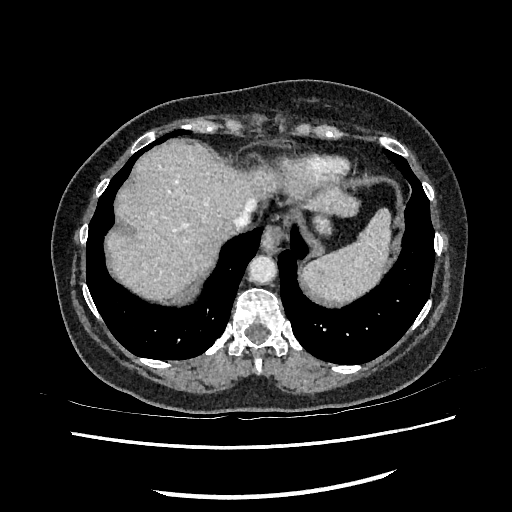
Abdomen; CT slice
Liver: (x1=311, y1=189, x2=356, y2=214), (x1=107, y1=141, x2=276, y2=297).